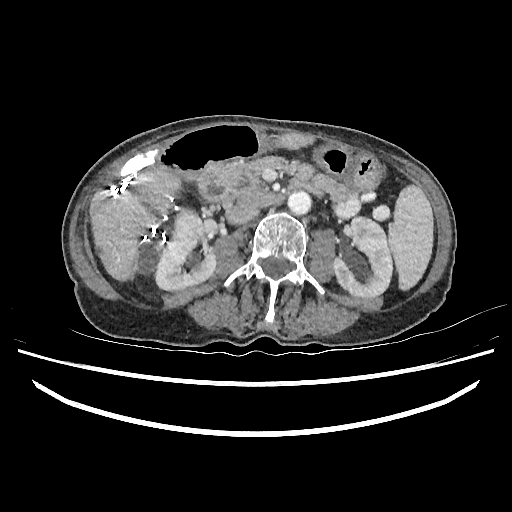

CT scan slice. Abdomen. <segmentation>
  <liver>(91, 169, 180, 279), (277, 133, 312, 148)</liver>
  <kidney>(156, 211, 216, 289), (333, 217, 391, 297)</kidney>
  <focal_liver_lesion>(140, 246, 157, 274)</focal_liver_lesion>
</segmentation>